Slice index 55; Brain
FLAIR MRI.
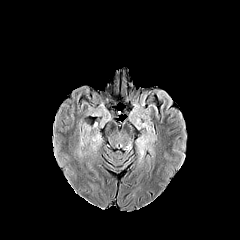
T1-weighted magnetic resonance.
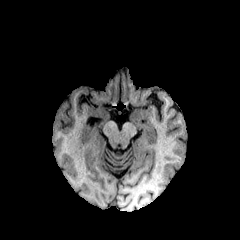
Post-contrast T1-weighted MR.
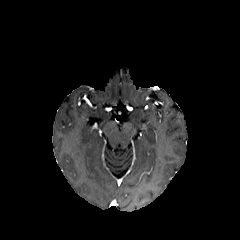
T2-weighted MR image.
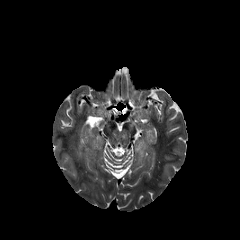
{
  "edema": [
    "box=[137, 135, 154, 157]"
  ]
}